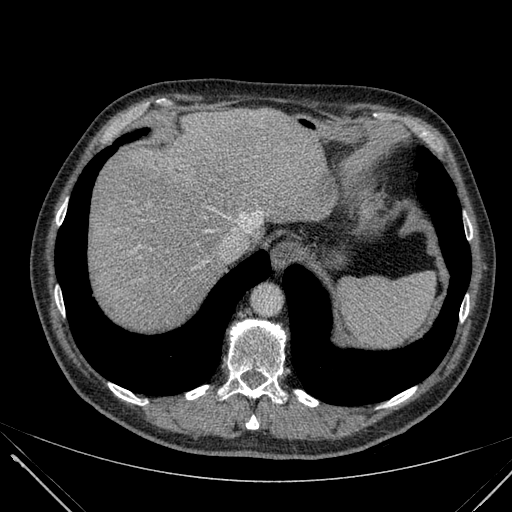

CT.
Liver: bounding box [x1=88, y1=108, x2=326, y2=330].